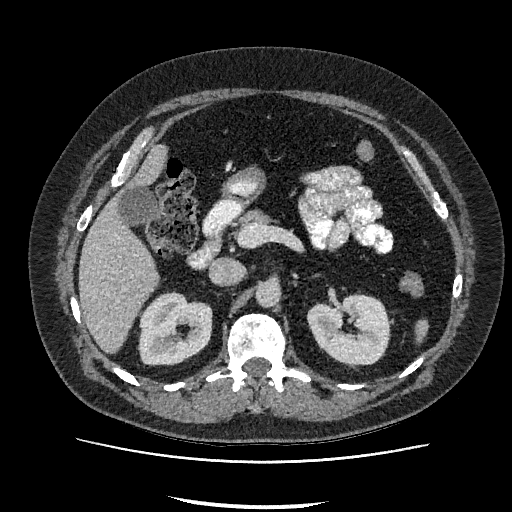 Liver | CT slice
2 kidney regions are located at 308, 296, 388, 363; 140, 294, 211, 363. 2 liver regions are located at 78, 189, 159, 352; 127, 143, 166, 188.